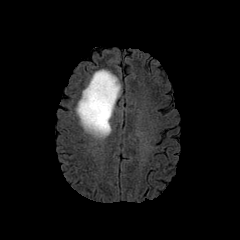
FLAIR MR.
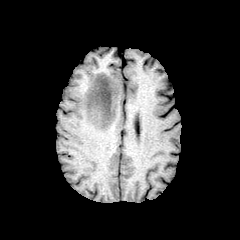
T1-weighted MR image of the same slice.
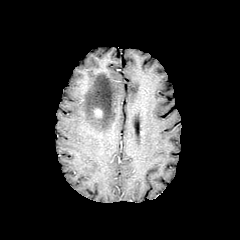
Post-contrast T1-weighted MR.
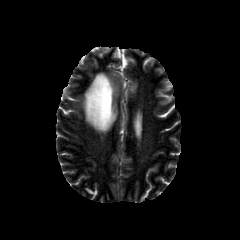
T2-weighted MRI.
Head | 240x240 px
Edema at bbox(74, 69, 120, 138).